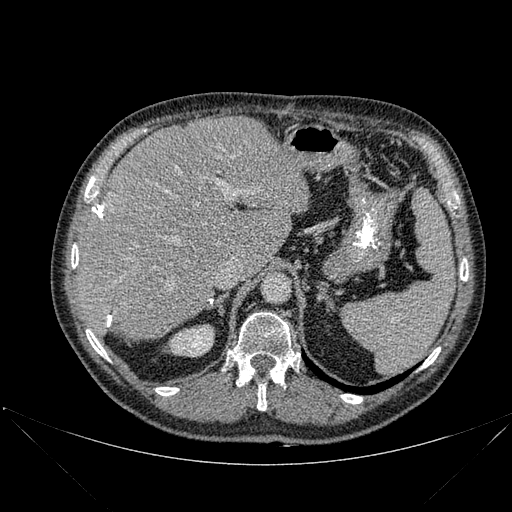 Image size 512x512; CT scan slice
Segmented structures:
• bone: <box>86,329,109,360</box>, <box>85,177,96,197</box>, <box>226,312,300,386</box>, <box>452,193,458,208</box>, <box>155,387,178,395</box>, <box>71,246,78,267</box>, <box>421,347,440,368</box>, <box>340,394,362,403</box>, <box>460,264,468,280</box>, <box>257,383,266,410</box>
• liver: <box>77,116,310,340</box>
• kidney: <box>170,325,213,356</box>
• lung: <box>302,353,409,393</box>